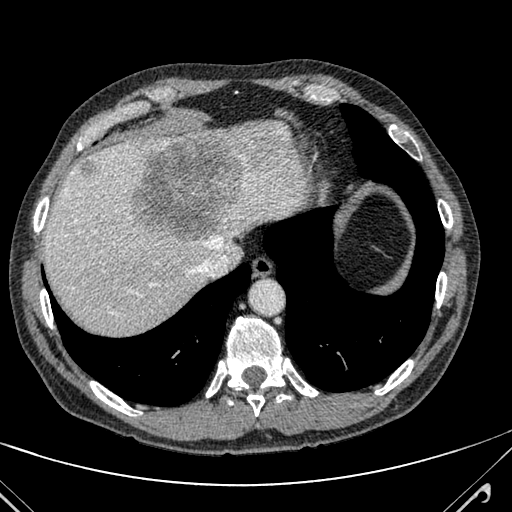
Liver | Computed tomography

focal liver lesion: box(133, 136, 243, 243); box(81, 162, 93, 177) | liver: box(45, 121, 305, 334)